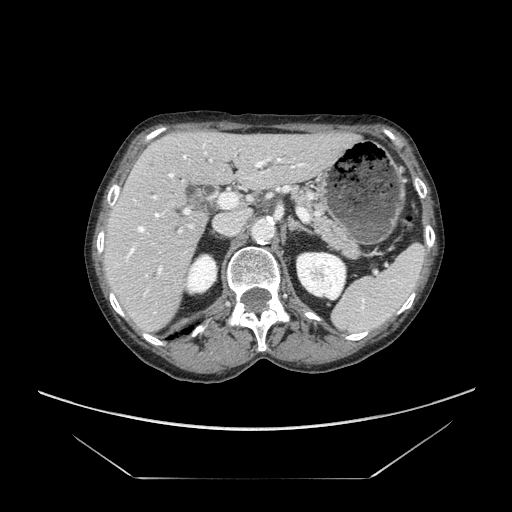
Image size 512x512; CT scan slice
Pancreas = <box>274,183,364,261</box>.